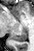

MR image; Hippocampus

Posterior hippocampus — 11, 30, 27, 41.